Hippocampus | 37x45 px | MRI

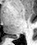 Annotated regions:
• posterior hippocampus: 13:36:18:39